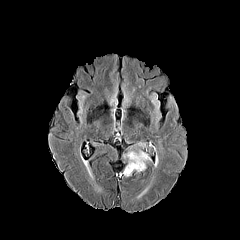
FLAIR magnetic resonance.
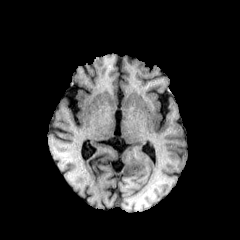
T1-weighted magnetic resonance.
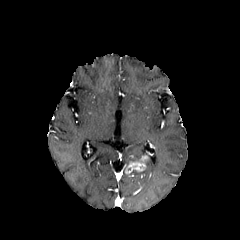
Post-contrast T1-weighted magnetic resonance.
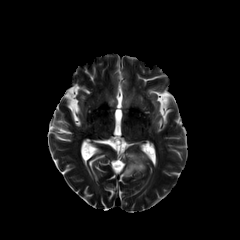
T2-weighted MRI of the same slice.
240x240 | Head
Enhancing tumor = (x1=123, y1=152, x2=150, y2=178).